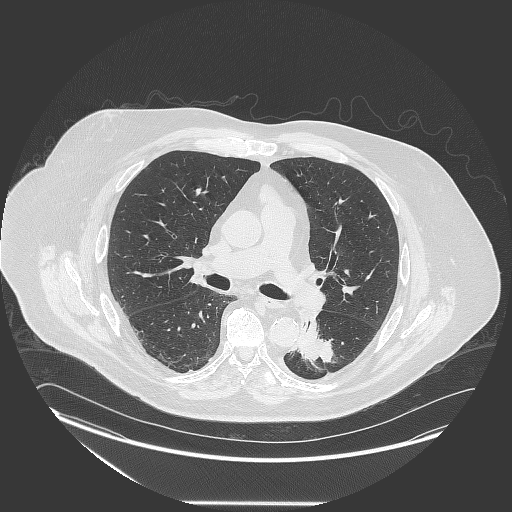

Chest; CT

The lung tumor is located at (left=287, top=307, right=339, bottom=373).